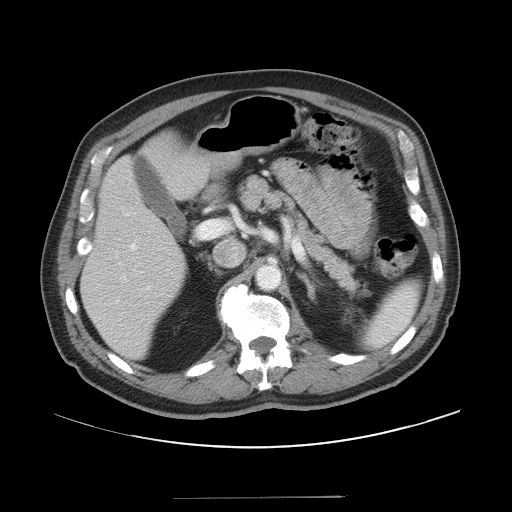
CT image. pancreas:
  - 238:175:362:295